FLAIR magnetic resonance.
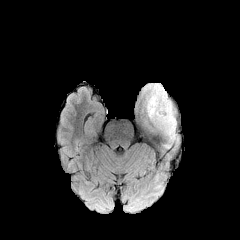
T1-weighted MRI.
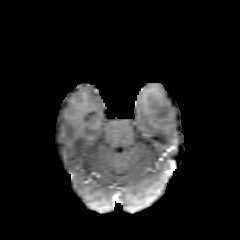
Post-contrast T1-weighted magnetic resonance.
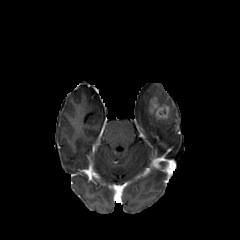
T2-weighted MR.
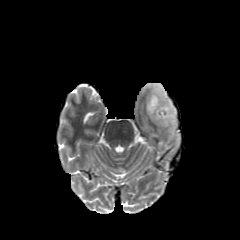
240x240 px.
<segmentation>
  <edema>(left=145, top=84, right=176, bottom=141)</edema>
  <enhancing_tumor>(left=150, top=100, right=169, bottom=118)</enhancing_tumor>
</segmentation>